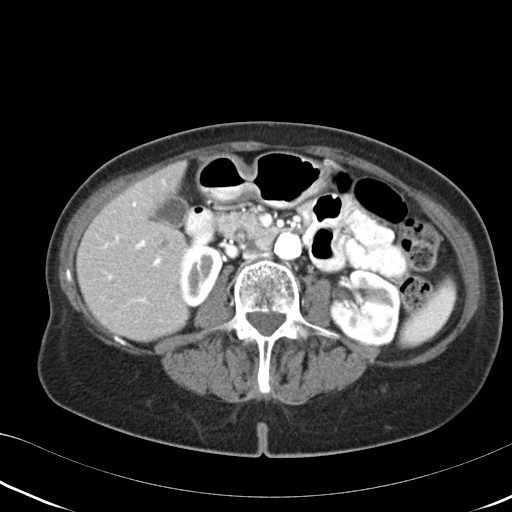 CT
The pancreas is located at <bbox>224, 206, 279, 252</bbox>.